CT scan slice | 512x512 | Field of view 416x416 mm 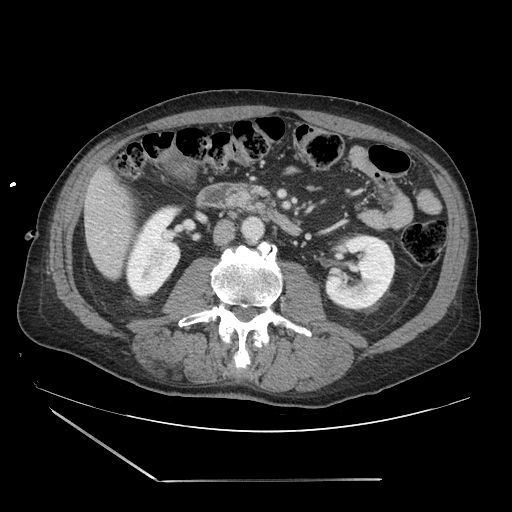

The pancreas is at <bbox>239, 186, 265, 208</bbox>.